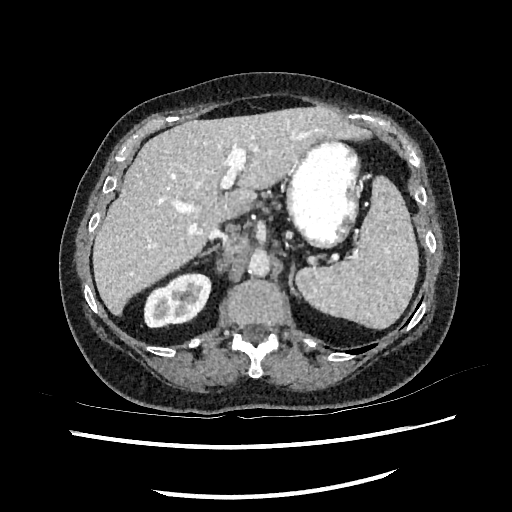 CT scan slice

The kidney is located at x1=145, y1=274, x2=210, y2=326. The liver is at x1=94, y1=108, x2=368, y2=313.